Slice index 25. CT scan slice.
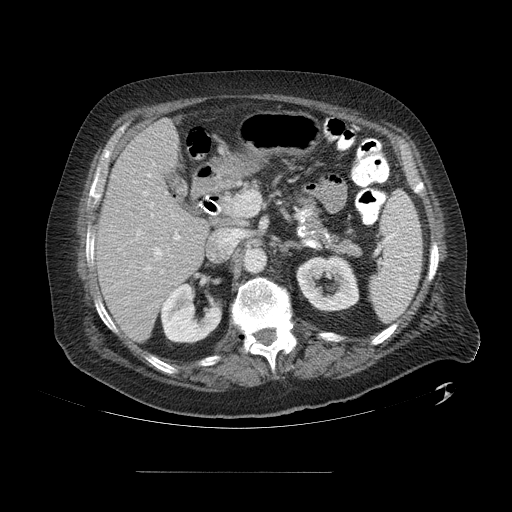

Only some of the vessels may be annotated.
Findings:
• hepatic vessel: [160,269,164,273], [151,214,153,216], [165,192,166,193], [171,214,173,216], [143,191,147,195], [148,174,150,176], [174,232,178,240], [136,229,139,238], [131,240,133,241], [145,266,150,269], [154,248,161,259]